Field of view 700x700 mm | Slice 494/685 | CT scan slice | 512x512 px
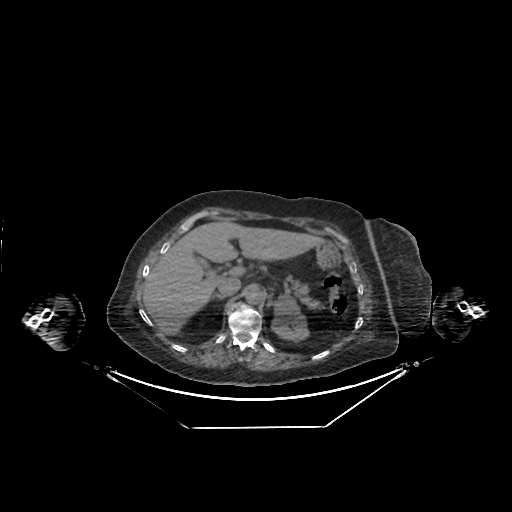 - liver: [x1=237, y1=267, x2=250, y2=273], [x1=142, y1=220, x2=324, y2=335]
- kidney: [x1=271, y1=296, x2=309, y2=342]